Medial temporal lobe | MR image 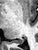

posterior hippocampus: box=[13, 39, 23, 43]